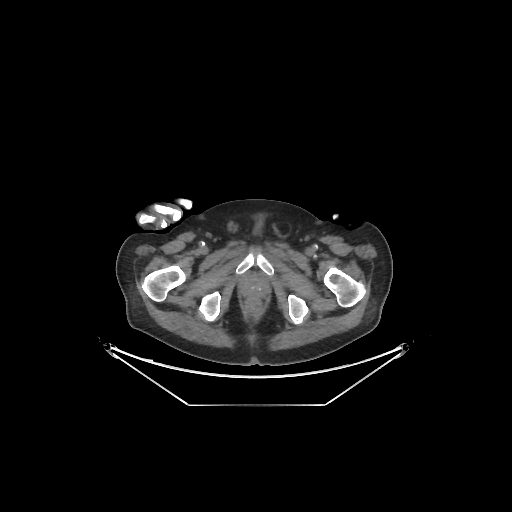

CT scan slice | 512x512
Bone: x1=236, y1=253, x2=273, y2=275; x1=154, y1=205, x2=180, y2=220; x1=324, y1=266, x2=365, y2=306; x1=288, y1=295, x2=308, y2=323; x1=139, y1=214, x2=155, y2=223; x1=199, y1=291, x2=220, y2=320; x1=142, y1=265, x2=185, y2=301; x1=179, y1=199, x2=191, y2=208.